Slice 505/560; Computed tomography
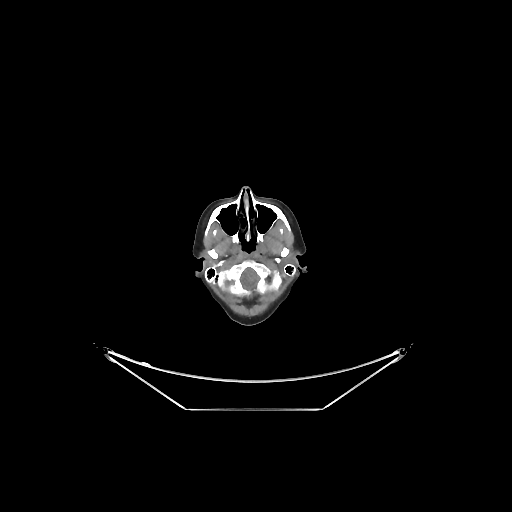 Segmented structures:
* brain: 240:267:260:292